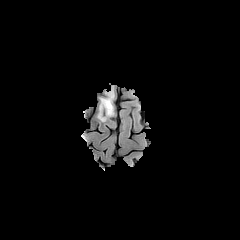
FLAIR MRI.
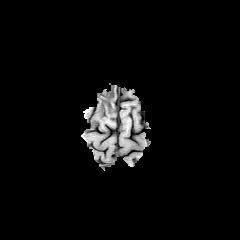
T1-weighted MR of the same slice.
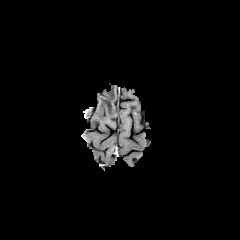
Same slice, post-contrast T1-weighted MR image.
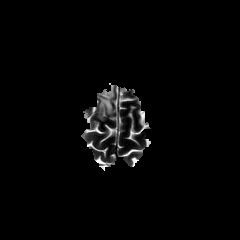
Same slice, T2-weighted MR.
240x240 px. Brain.
* non-enhancing tumor core: {"x1": 98, "y1": 93, "x2": 113, "y2": 115}
* edema: {"x1": 96, "y1": 94, "x2": 113, "y2": 121}